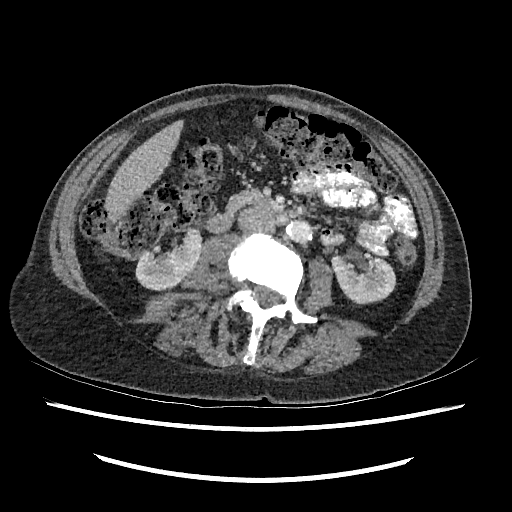

CT image. Abdomen. 512x512 px.
Kidney — 136 236 200 289, 332 256 395 302.
Liver — 107 120 183 218.